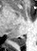 Medial temporal lobe, 37x51 px, Magnetic resonance
• posterior hippocampus: bbox(14, 36, 25, 46)